Slice 32 of 129, Abdomen, CT image, 512x512 px

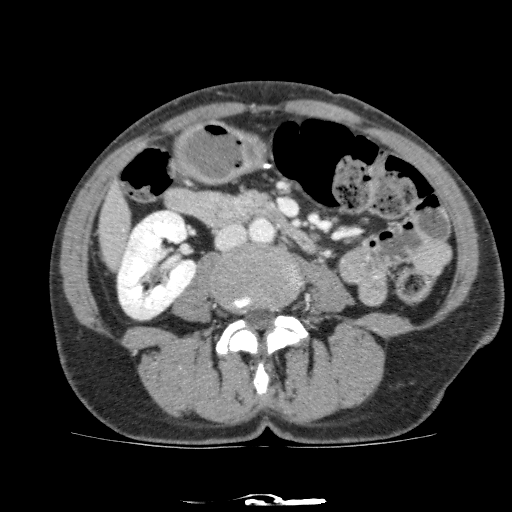 - liver: region(97, 181, 133, 273)
- kidney: region(118, 211, 195, 318)